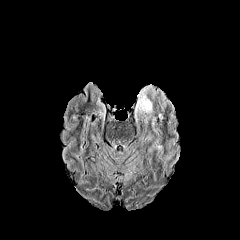
FLAIR magnetic resonance.
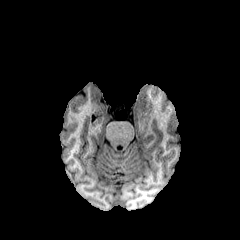
T1-weighted MR of the same slice.
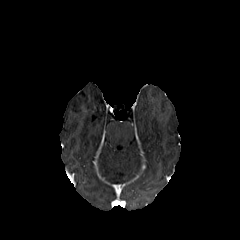
Post-contrast T1-weighted MRI.
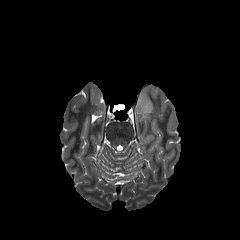
T2-weighted magnetic resonance of the same slice.
Head
* edema: (left=134, top=85, right=153, bottom=132)